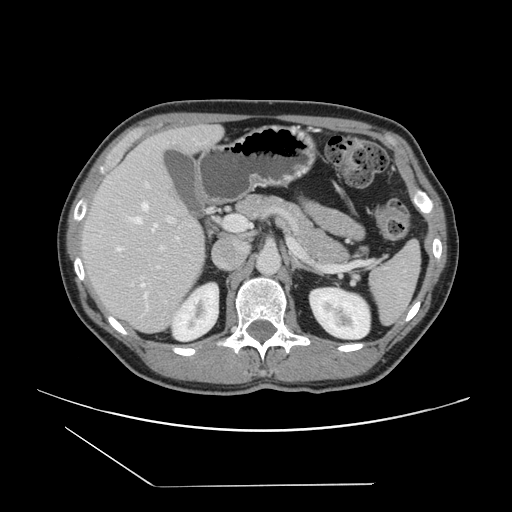
CT scan slice

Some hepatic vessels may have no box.
Hepatic vessel = box(197, 143, 199, 144); box(140, 276, 143, 282); box(194, 138, 195, 141); box(152, 228, 152, 231); box(106, 180, 110, 182); box(122, 248, 124, 249); box(146, 293, 147, 296); box(160, 245, 162, 246); box(131, 217, 134, 217); box(177, 239, 178, 241); box(144, 298, 148, 311).